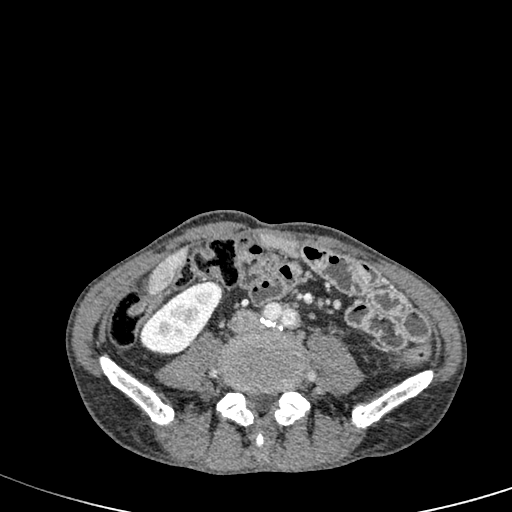
512x512, CT image
kidney: (left=141, top=282, right=221, bottom=353) | liver: (left=149, top=248, right=186, bottom=294)